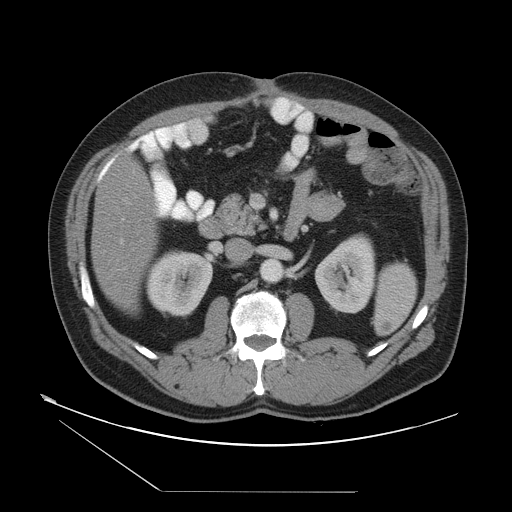

512x512, CT
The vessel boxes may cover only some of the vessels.
Hepatic vessel — (x1=122, y1=268, x2=125, y2=269), (x1=127, y1=203, x2=129, y2=204), (x1=120, y1=240, x2=122, y2=243), (x1=121, y1=218, x2=123, y2=220).